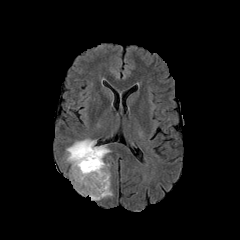
FLAIR MR image.
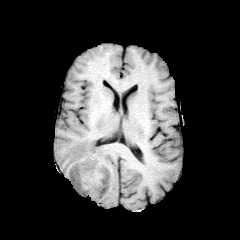
T1-weighted magnetic resonance of the same slice.
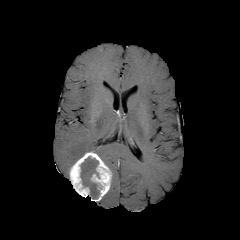
Post-contrast T1-weighted MR of the same slice.
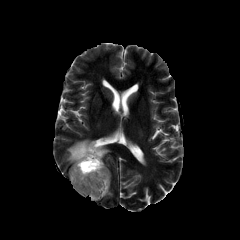
T2-weighted MR image.
Head
<segmentation>
  <edema>bbox(66, 139, 110, 165)</edema>
  <enhancing_tumor>bbox(69, 150, 111, 201)</enhancing_tumor>
  <non-enhancing_tumor_core>bbox(80, 157, 98, 197)</non-enhancing_tumor_core>
</segmentation>